CT slice. Liver. Slice index 30.
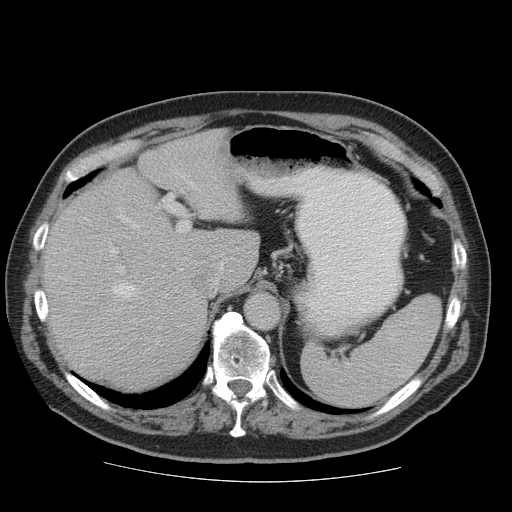
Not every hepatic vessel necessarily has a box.
Most prominent 15 of 18 hepatic vessel regions = l=190, t=182, r=195, b=187; l=111, t=248, r=117, b=257; l=158, t=327, r=161, b=328; l=181, t=188, r=183, b=192; l=145, t=232, r=148, b=233; l=132, t=223, r=136, b=228; l=201, t=205, r=209, b=214; l=118, t=309, r=120, b=312; l=82, t=273, r=84, b=275; l=136, t=296, r=140, b=298; l=177, t=223, r=188, b=232; l=112, t=284, r=134, b=298; l=116, t=265, r=124, b=274; l=148, t=249, r=151, b=251; l=163, t=194, r=181, b=212.